FLAIR magnetic resonance.
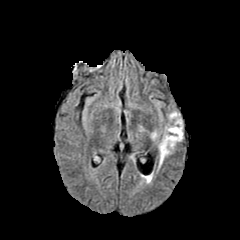
T1-weighted MR image.
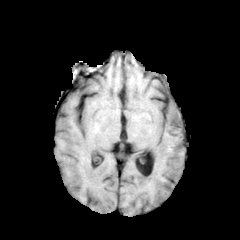
Post-contrast T1-weighted magnetic resonance.
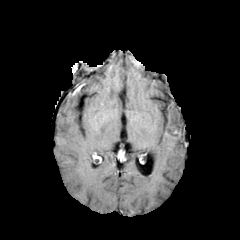
T2-weighted MR image.
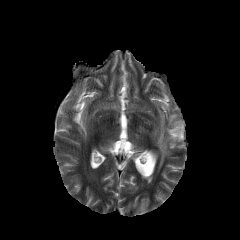
Head; 240x240 px
Findings:
* edema: [158, 111, 183, 165]